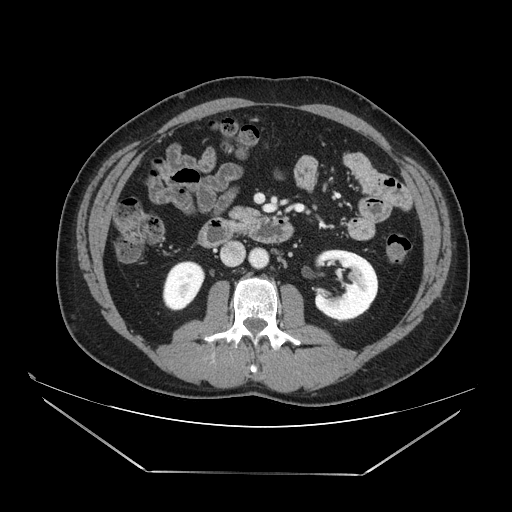

512x512; CT image
Pancreas = <box>229,206,258,221</box>.